Head
FLAIR MRI.
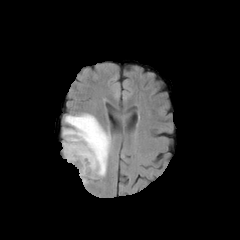
T1-weighted MR image.
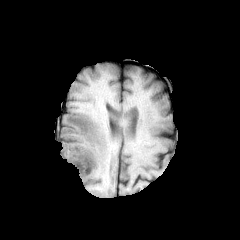
Post-contrast T1-weighted MRI.
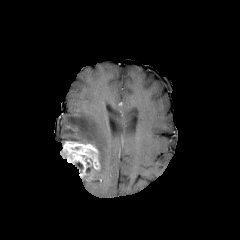
T2-weighted MRI.
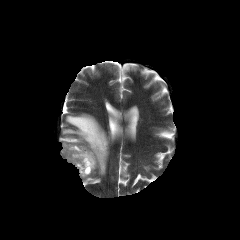
{"edema": ["bbox(63, 114, 110, 175)"], "enhancing_tumor": ["bbox(62, 140, 99, 182)"]}